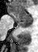
MR image; Hippocampus

The posterior hippocampus lies within x1=17 y1=23 x2=31 y2=28. The anterior hippocampus is bounded by x1=7 y1=9 x2=31 y2=22.